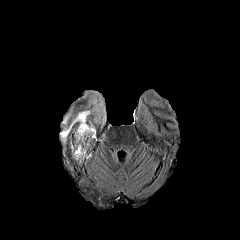
FLAIR MRI.
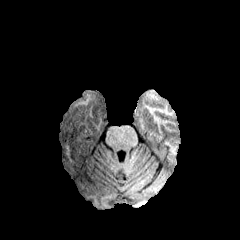
Same slice, T1-weighted MRI.
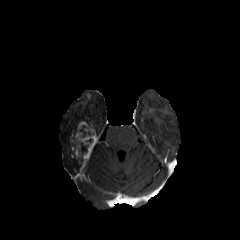
Same slice, post-contrast T1-weighted MRI.
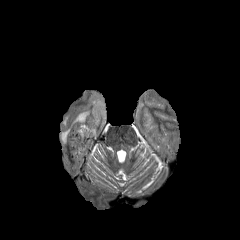
T2-weighted MR image of the same slice.
Head
Enhancing tumor: bounding box <bbox>70, 121, 97, 164</bbox>.
Edema: bounding box <bbox>59, 91, 106, 148</bbox>.
Non-enhancing tumor core: bounding box <bbox>80, 144, 88, 153</bbox>.